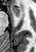

Image size 36x52; MRI slice
Anterior hippocampus = bbox(11, 6, 20, 16).